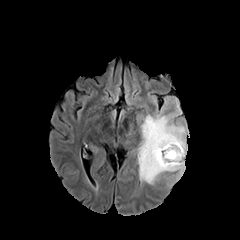
FLAIR magnetic resonance.
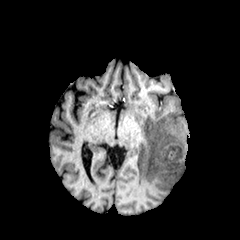
Same slice, T1-weighted MR image.
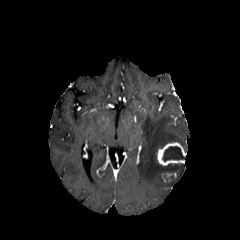
Post-contrast T1-weighted MRI.
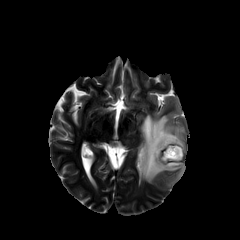
T2-weighted MRI.
240x240
Segmented structures:
- non-enhancing tumor core: bbox(162, 146, 184, 161)
- enhancing tumor: bbox(157, 142, 186, 165)
- edema: bbox(138, 114, 189, 184)